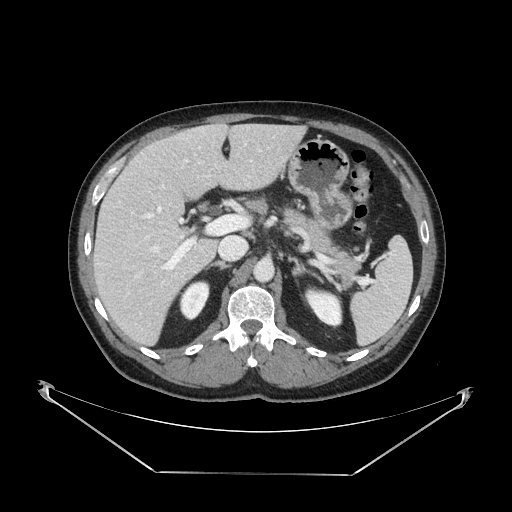

Image size 512x512; CT scan slice
The pancreas appears at <box>279,205,360,289</box>.